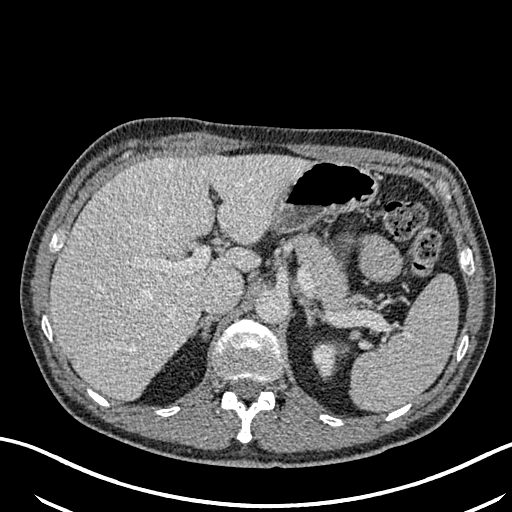 Computed tomography
Kidney = [314,346,332,371].
Liver = [50,155,310,400].